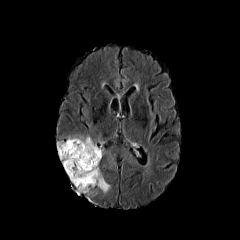
FLAIR MR.
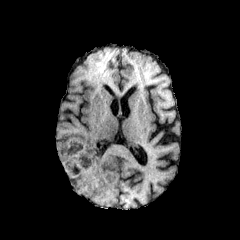
Same slice, T1-weighted MRI.
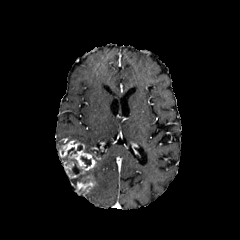
Same slice, post-contrast T1-weighted MR.
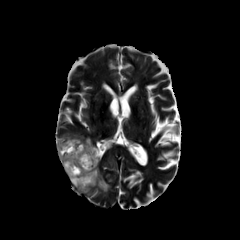
T2-weighted MR of the same slice.
Head
2 non-enhancing tumor core regions are bounded by 81, 156, 91, 166; 67, 164, 82, 174. 2 enhancing tumor regions are located at 59, 139, 101, 178; 77, 174, 97, 194. 2 edema regions appear at 71, 161, 110, 193; 59, 135, 97, 152.